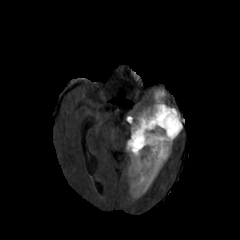
FLAIR MR.
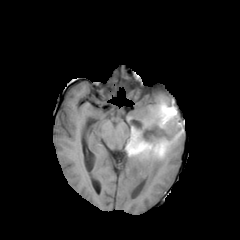
Same slice, T1-weighted MR image.
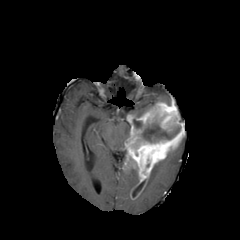
Post-contrast T1-weighted MRI.
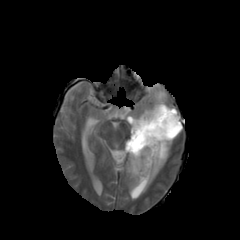
T2-weighted magnetic resonance.
Image size 240x240, Brain
Annotated regions:
- edema: x1=133 y1=151 x2=169 y2=197, x1=133 y1=90 x2=165 y2=118, x1=131 y1=180 x2=138 y2=194
- non-enhancing tumor core: x1=131 y1=116 x2=180 y2=142, x1=126 y1=154 x2=137 y2=173, x1=133 y1=179 x2=147 y2=194
- enhancing tumor: x1=126 y1=102 x2=183 y2=181